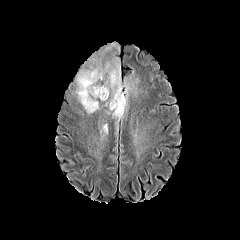
FLAIR MR.
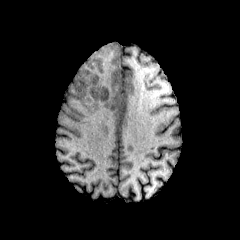
T1-weighted MRI of the same slice.
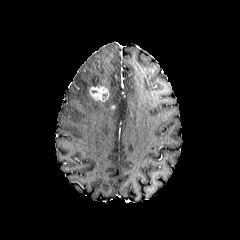
Post-contrast T1-weighted MR.
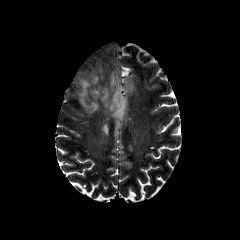
T2-weighted MR image of the same slice.
Brain
edema: box(74, 58, 135, 132) | enhancing tumor: box(89, 86, 109, 101)